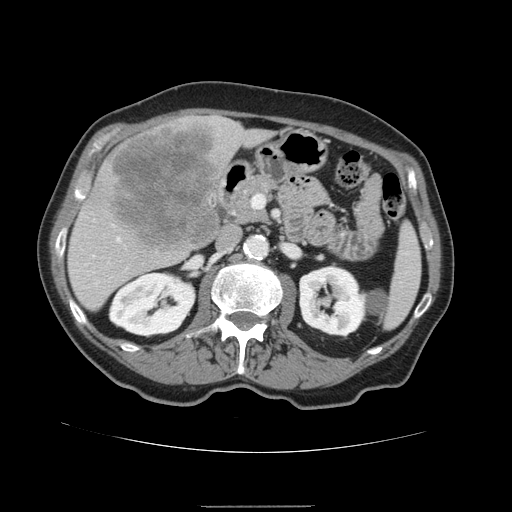 CT scan slice, 512x512
The spleen is at x1=385, y1=226, x2=420, y2=327.